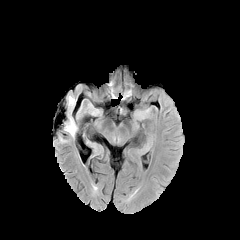
FLAIR MRI.
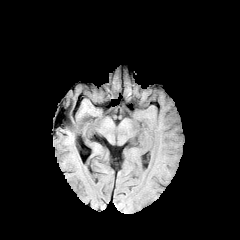
T1-weighted magnetic resonance of the same slice.
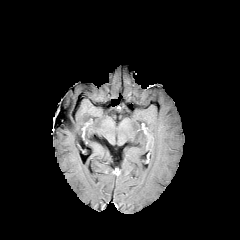
Post-contrast T1-weighted MR of the same slice.
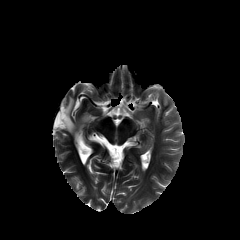
Same slice, T2-weighted MR.
Head
edema: box=[63, 95, 77, 137]